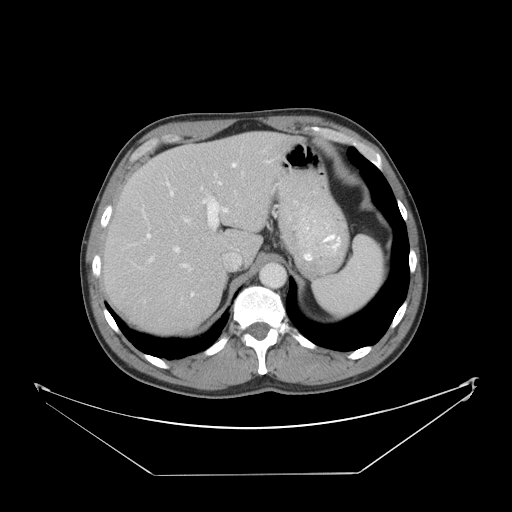
CT scan slice | Abdomen
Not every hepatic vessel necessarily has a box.
The most prominent 15 hepatic vessel regions (of 17) are bounded by (x1=200, y1=187, x2=202, y2=189), (x1=148, y1=254, x2=155, y2=261), (x1=171, y1=188, x2=174, y2=195), (x1=190, y1=292, x2=193, y2=295), (x1=214, y1=180, x2=221, y2=184), (x1=184, y1=218, x2=189, y2=222), (x1=166, y1=177, x2=169, y2=186), (x1=146, y1=228, x2=150, y2=238), (x1=142, y1=208, x2=145, y2=218), (x1=202, y1=195, x2=228, y2=230), (x1=138, y1=267, x2=141, y2=268), (x1=181, y1=264, x2=191, y2=270), (x1=231, y1=163, x2=236, y2=167), (x1=173, y1=246, x2=179, y2=252), (x1=214, y1=172, x2=217, y2=177).